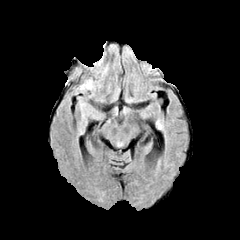
FLAIR MR image.
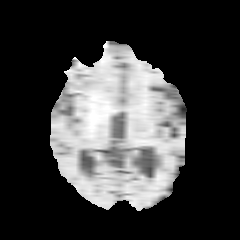
T1-weighted magnetic resonance.
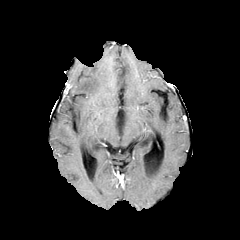
Same slice, post-contrast T1-weighted MRI.
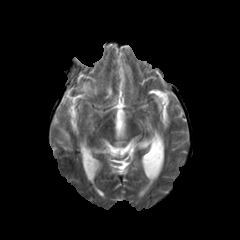
T2-weighted MRI of the same slice.
Brain
The edema is located at (79,78,97,92).